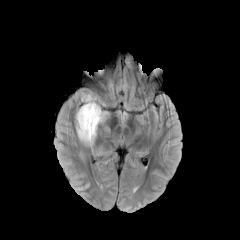
FLAIR MRI.
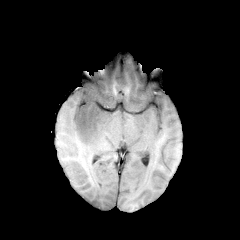
T1-weighted MRI.
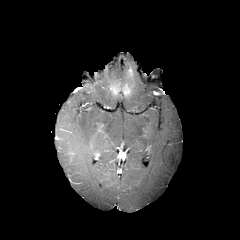
Post-contrast T1-weighted MRI of the same slice.
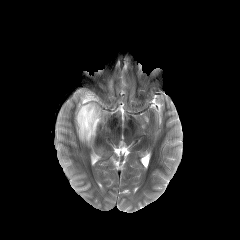
Same slice, T2-weighted MRI.
The edema appears at (x1=75, y1=90, x2=107, y2=151).